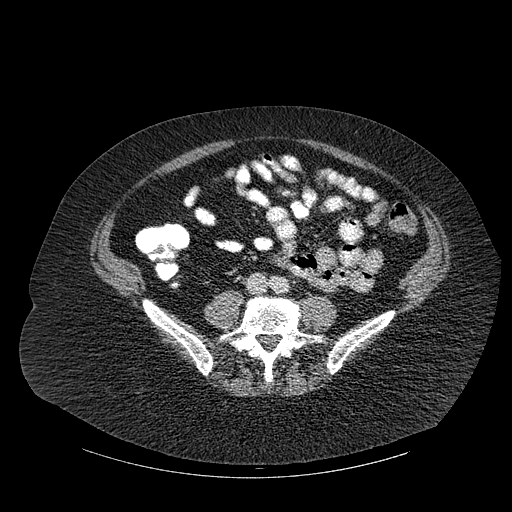

CT.
{"bone": ["(x1=327, y1=311, x2=394, y2=373)", "(x1=143, y1=300, x2=212, y2=375)", "(x1=221, y1=297, x2=321, y2=381)"]}